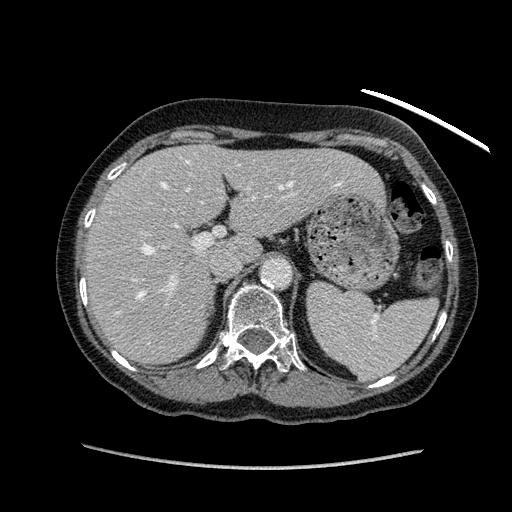
CT image

liver: 84 145 379 363